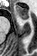
MR | Hippocampus

Annotated regions:
- anterior hippocampus: (x1=15, y1=5, x2=28, y2=19)